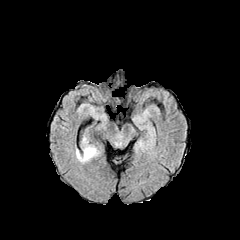
FLAIR MRI.
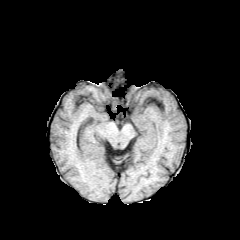
T1-weighted MRI.
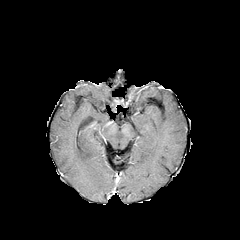
Post-contrast T1-weighted MR.
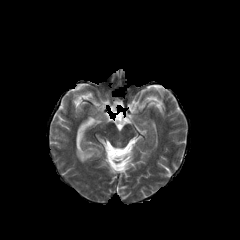
Same slice, T2-weighted MR image.
Brain
The edema appears at 76 137 100 162.